Image width 240 mm
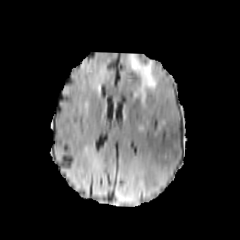
FLAIR MRI.
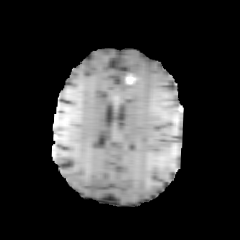
T1-weighted MR image.
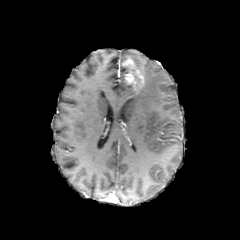
Post-contrast T1-weighted MRI.
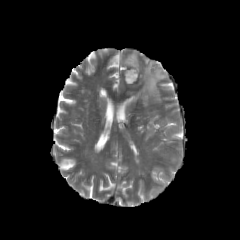
Same slice, T2-weighted MR image.
Segmented structures:
- enhancing tumor: bbox=[122, 56, 145, 89]
- edema: bbox=[127, 52, 163, 105]